Image size 512x512 | Computed tomography | Image width 496 mm | Slice 75/537
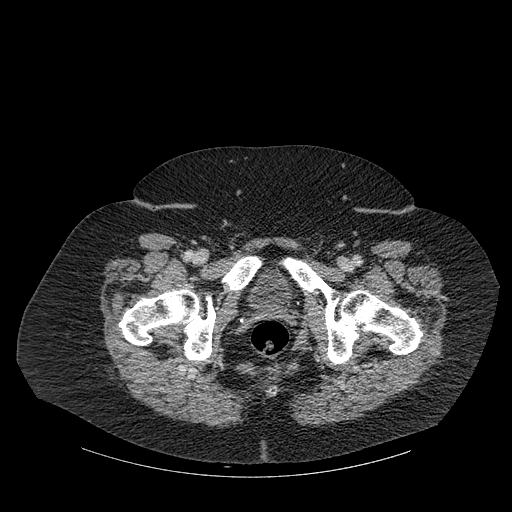 Bone: 222,256,261,290; 119,289,215,360; 283,258,422,364.